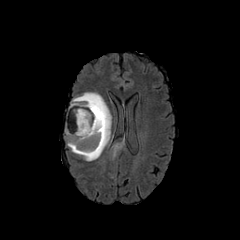
FLAIR magnetic resonance.
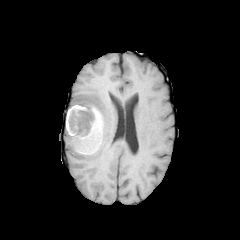
T1-weighted MRI.
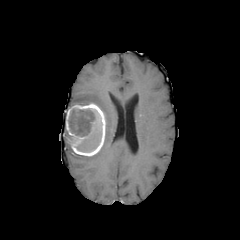
Post-contrast T1-weighted magnetic resonance of the same slice.
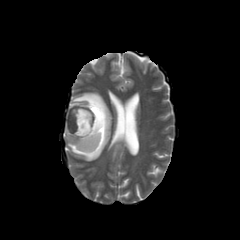
T2-weighted MR.
240x240 px | Brain
2 non-enhancing tumor core regions are located at rect(69, 108, 98, 136); rect(78, 126, 101, 149). The enhancing tumor is bounded by rect(66, 103, 106, 156). The edema is at rect(67, 92, 112, 161).